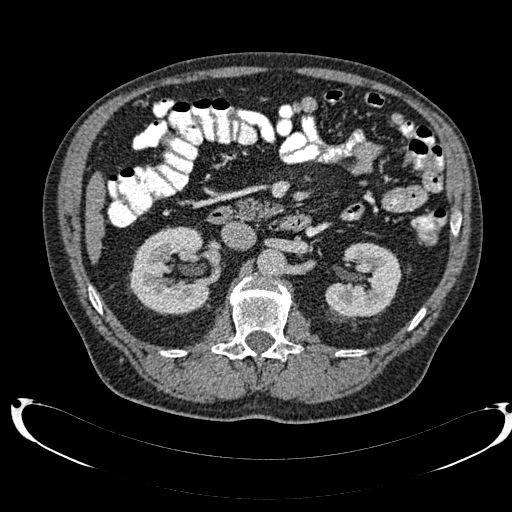 Liver; Computed tomography; Image size 512x512

Liver = (x1=85, y1=172, x2=103, y2=261).
Kidney = (x1=325, y1=243, x2=400, y2=317), (x1=130, y1=226, x2=220, y2=314).